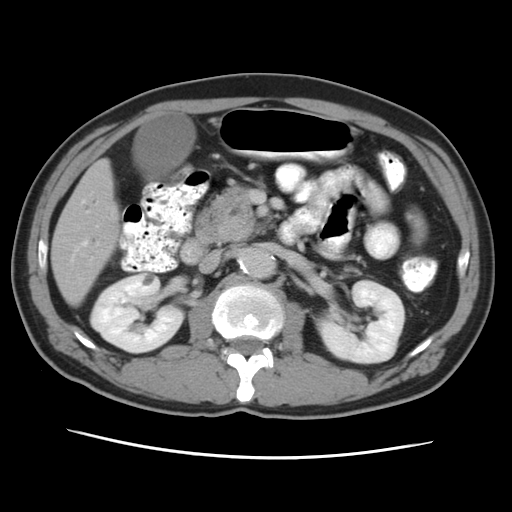

Abdomen. CT.
The pancreatic tumor is located at l=219, t=217, r=252, b=241. The pancreas appears at l=209, t=185, r=258, b=244.